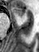

Medial temporal lobe, MRI slice
* anterior hippocampus: l=11, t=7, r=24, b=16